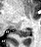 MR image; Image size 41x47
The posterior hippocampus appears at (x1=15, y1=28, x2=30, y2=37).